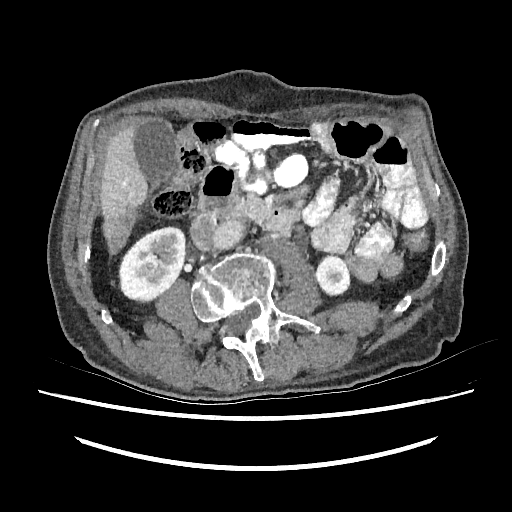 CT scan slice
Liver: x1=100, y1=124, x2=147, y2=252.
Focal liver lesion: x1=112, y1=206, x2=133, y2=247.
Kidney: x1=120, y1=228, x2=184, y2=299; x1=316, y1=256, x2=349, y2=294.